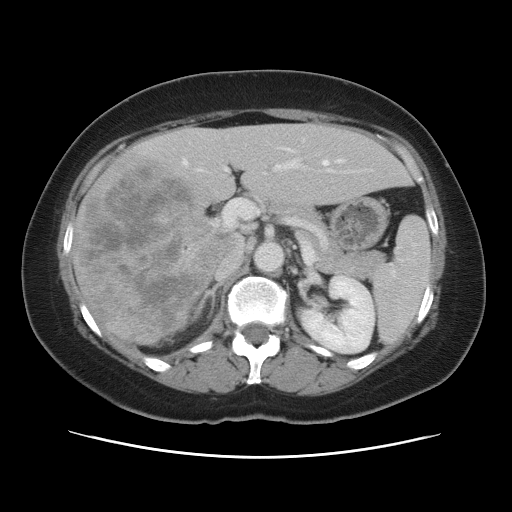

Abdomen, CT scan slice
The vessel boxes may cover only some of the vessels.
Annotated regions:
- hepatic vessel: 302, 241, 313, 252; 287, 219, 322, 238; 224, 167, 227, 170; 338, 160, 343, 162; 282, 148, 290, 150; 323, 160, 331, 172; 275, 158, 302, 169; 216, 257, 240, 278; 183, 160, 186, 163; 212, 199, 259, 228
- liver tumor: 77, 156, 221, 340